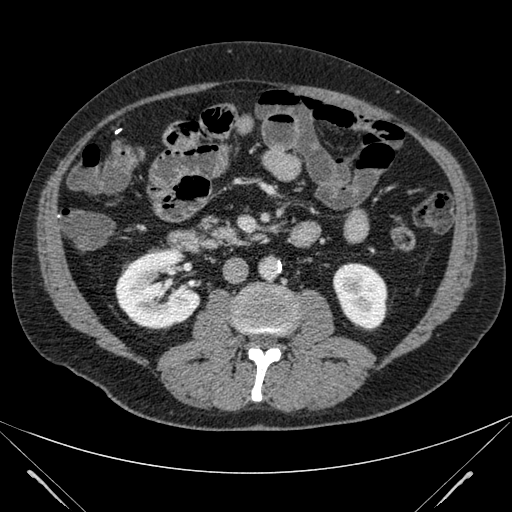 CT slice
Kidney at <box>116,249,198,327</box>, <box>334,264,386,327</box>.